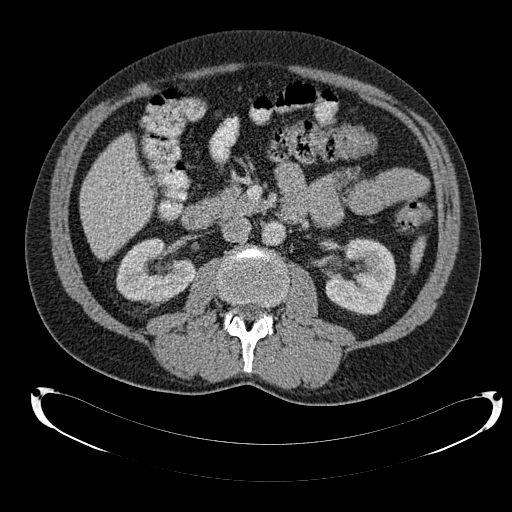

Abdomen | CT slice

Kidney at [x1=116, y1=239, x2=195, y2=301], [x1=326, y1=239, x2=395, y2=314].
Liver at [x1=80, y1=136, x2=152, y2=259].